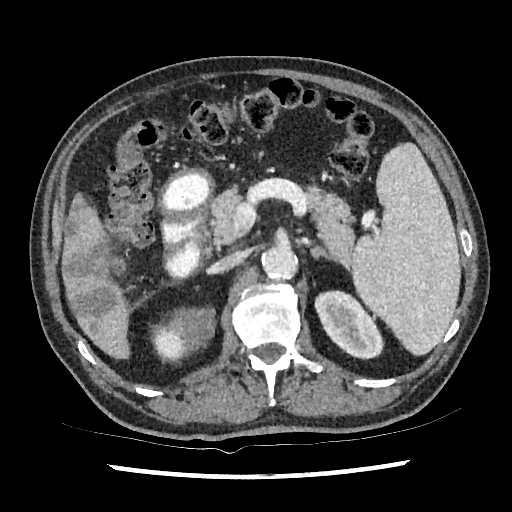
CT slice, 512x512
Annotated regions:
• focal liver lesion: [65, 215, 79, 238], [69, 285, 117, 335], [71, 195, 85, 211], [63, 231, 108, 280]
• liver: [63, 205, 129, 357]
• kidney: [155, 327, 185, 359], [315, 291, 382, 358]